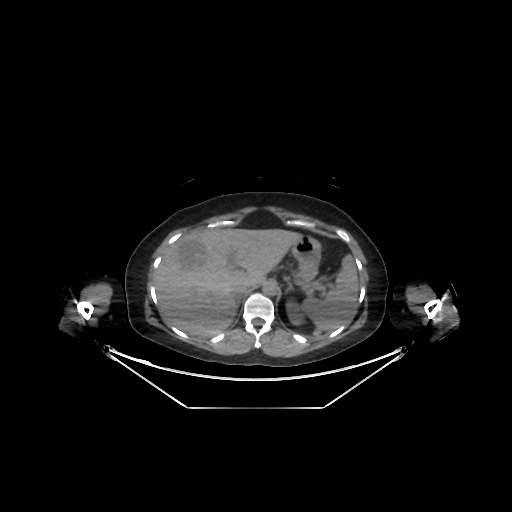

CT slice

{"kidney": ["(left=286, top=300, right=306, bottom=325)"], "liver": ["(left=151, top=226, right=300, bottom=339)"]}